Slice 127 of 155
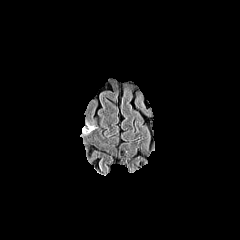
FLAIR MR image.
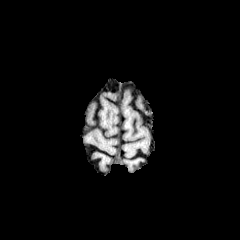
T1-weighted MR.
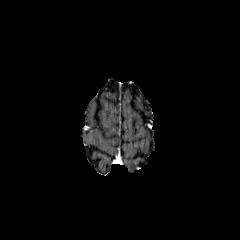
Post-contrast T1-weighted MRI.
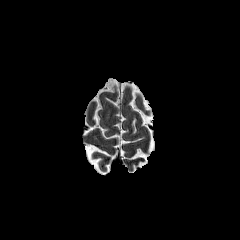
T2-weighted MR.
Edema: {"x1": 80, "y1": 119, "x2": 97, "y2": 138}.